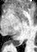 Medial temporal lobe. MR.
The posterior hippocampus is at rect(9, 40, 20, 45).